CT image, 512x512 px, Thorax, Slice 90/241
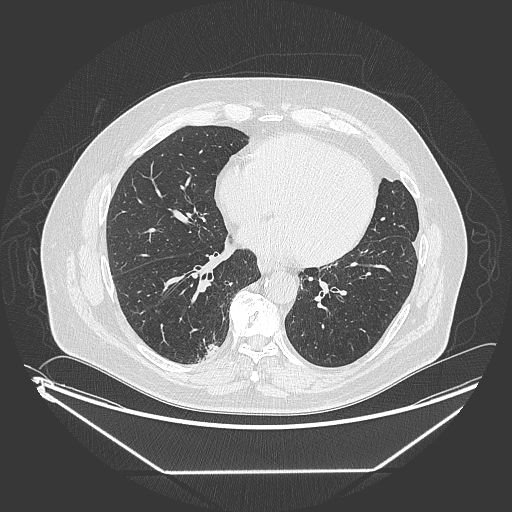
{
  "lung_tumor": [
    "bbox(198, 343, 219, 361)"
  ]
}